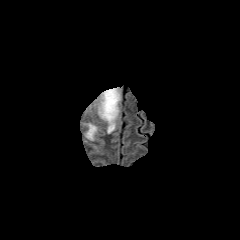
FLAIR MR image.
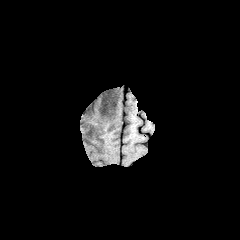
Same slice, T1-weighted MRI.
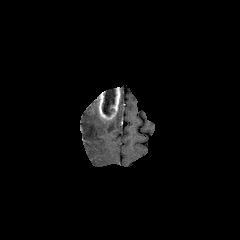
Post-contrast T1-weighted MR.
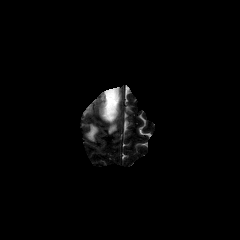
T2-weighted MR.
Head
Segmented structures:
• edema: l=83, t=122, r=100, b=141; l=94, t=102, r=120, b=133
• non-enhancing tumor core: l=103, t=88, r=116, b=115
• enhancing tumor: l=98, t=87, r=120, b=120